Abdomen | Image size 512x512 | CT image 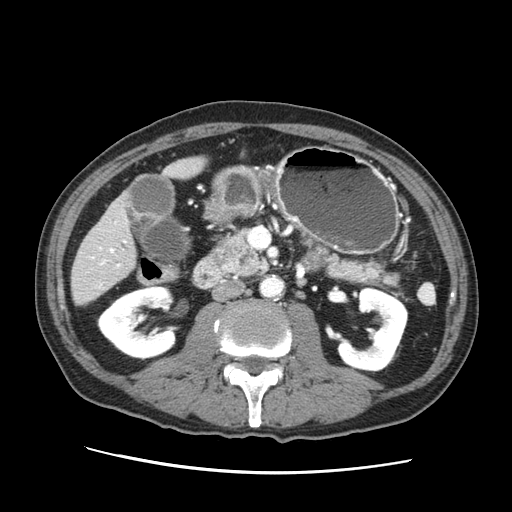 pancreatic_tumor:
  - 212,249,230,263
pancreas:
  - 303,236,397,286
  - 213,230,260,277